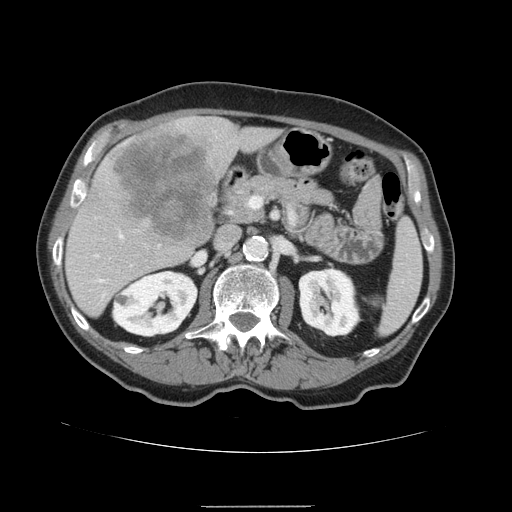 Abdomen | Computed tomography

Spleen: bounding box bbox(380, 221, 421, 334).